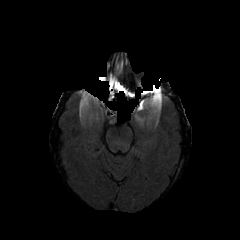
FLAIR MR.
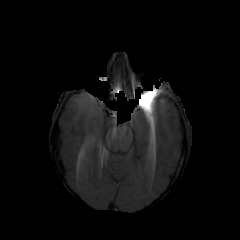
T1-weighted MR image.
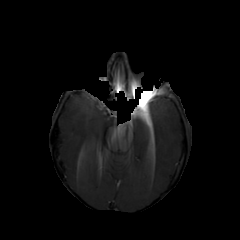
Post-contrast T1-weighted MRI of the same slice.
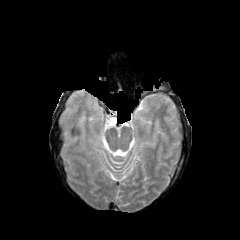
T2-weighted MR image of the same slice.
Image size 240x240, Head
edema: bbox=[154, 94, 164, 111] | enhancing tumor: bbox=[134, 106, 143, 117]; bbox=[142, 92, 161, 109] | non-enhancing tumor core: bbox=[142, 104, 153, 124]